Image size 512x512; Liver; Slice index 397; CT image
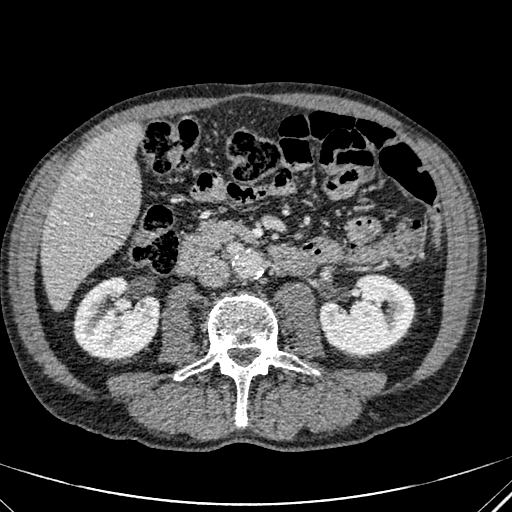 2 kidney regions are bounded by x1=321 y1=276 x2=413 y2=354, x1=75 y1=278 x2=158 y2=357. The liver is located at x1=41 y1=122 x2=140 y2=307.